CT scan slice | Liver | Field of view 385 mm wide, 1.50 mm slice spacing

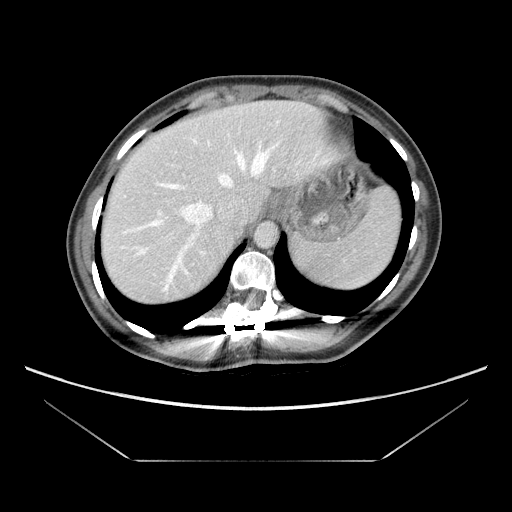
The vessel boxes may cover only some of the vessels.
9 hepatic vessel regions appear at l=158, t=183, r=184, b=189; l=234, t=144, r=276, b=177; l=217, t=173, r=233, b=187; l=228, t=201, r=235, b=206; l=147, t=218, r=163, b=226; l=163, t=201, r=212, b=289; l=170, t=233, r=172, b=235; l=142, t=250, r=144, b=251; l=218, t=206, r=224, b=217.